FLAIR magnetic resonance.
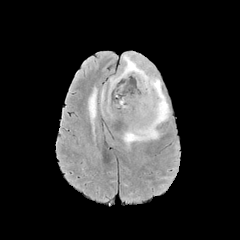
T1-weighted magnetic resonance.
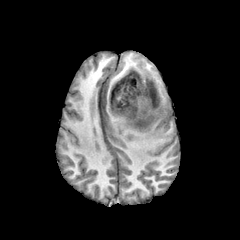
Post-contrast T1-weighted MR image.
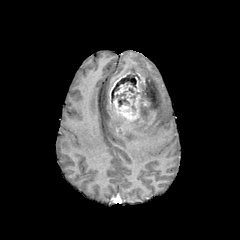
T2-weighted magnetic resonance.
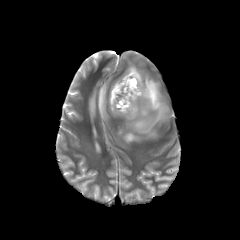
Head
enhancing tumor: 113:95:140:121, 115:85:127:94 | non-enhancing tumor core: 111:72:154:121 | edema: 108:96:117:115, 89:88:96:125, 101:88:105:104, 110:52:169:144